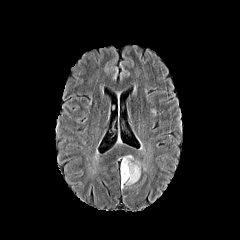
FLAIR MRI.
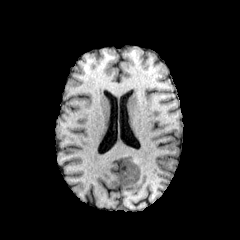
Same slice, T1-weighted MRI.
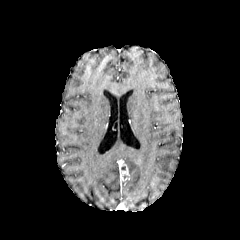
Post-contrast T1-weighted MR image of the same slice.
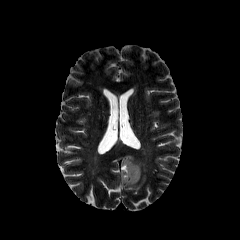
T2-weighted MR.
Head
The edema lies within left=122, top=155, right=140, bottom=185. The enhancing tumor lies within left=120, top=160, right=130, bottom=182.